FLAIR MR.
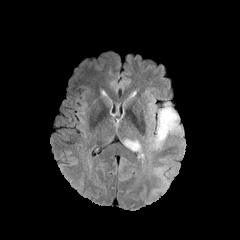
T1-weighted MR.
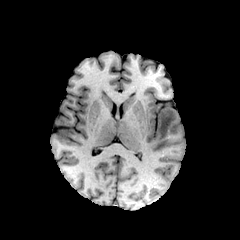
Post-contrast T1-weighted MR image.
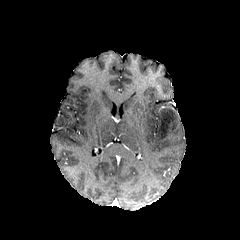
T2-weighted MRI.
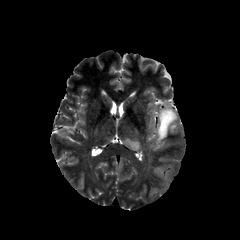
2 edema regions are bounded by box(123, 138, 141, 151); box(154, 107, 177, 148).